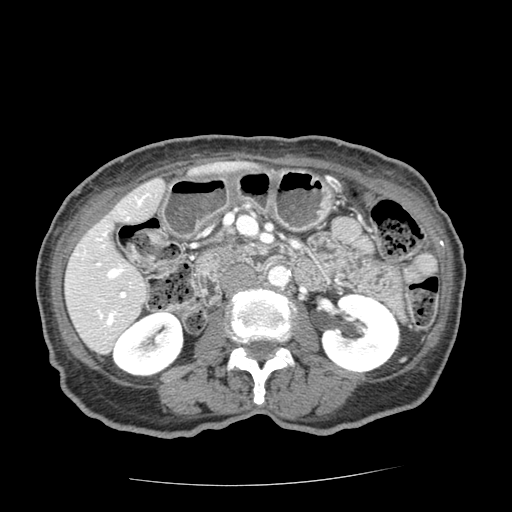
512x512 px, CT scan slice
Pancreas = <box>214,241,252,260</box>.